Head | Image width 240 mm
FLAIR MR.
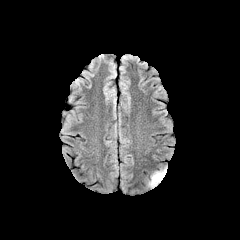
T1-weighted magnetic resonance.
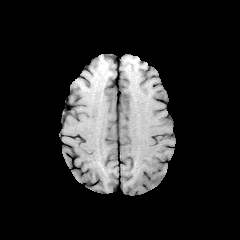
Post-contrast T1-weighted MR.
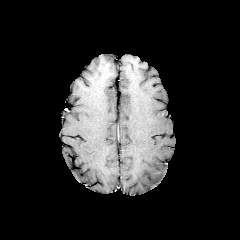
T2-weighted MRI.
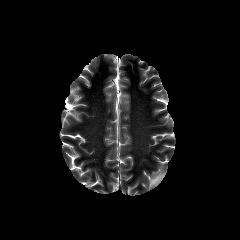
The edema is located at 147:166:167:187.